CT
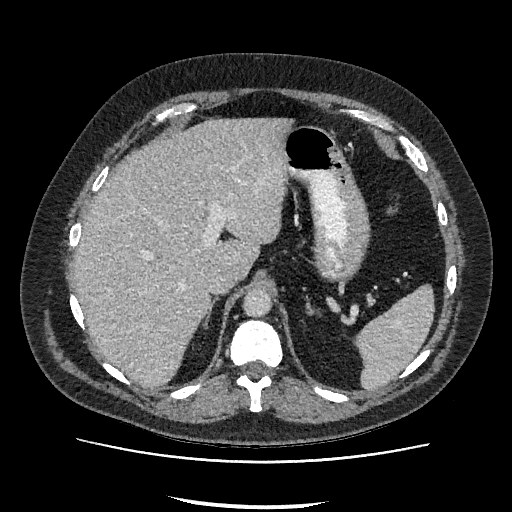
liver:
  - <box>76,119,291,386</box>